FLAIR MR image.
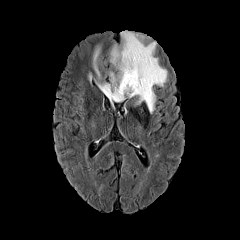
T1-weighted magnetic resonance.
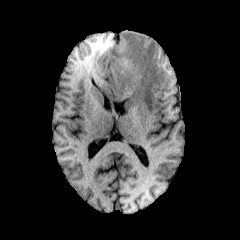
Post-contrast T1-weighted magnetic resonance.
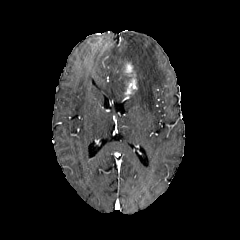
T2-weighted MR image.
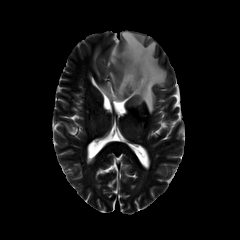
240x240 px.
Edema: bounding box (97, 31, 167, 113).
Enhancing tumor: bounding box (123, 80, 137, 97), (124, 62, 134, 74).